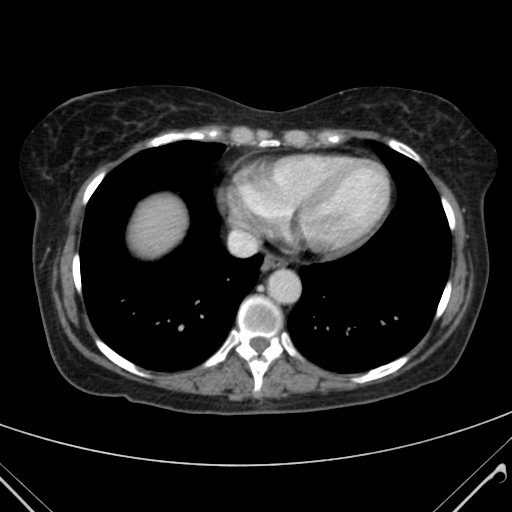

512x512 px; Abdomen; CT
liver: x1=129 y1=195 x2=184 y2=256